Slice 58/98. Image size 512x512. CT image. 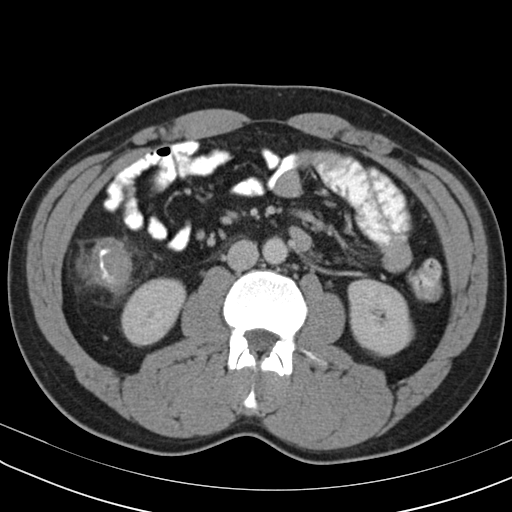 The colon tumor is bounded by <box>75,239,131,285</box>.